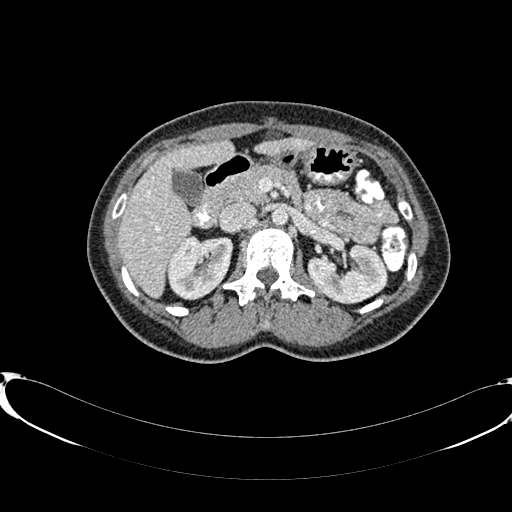 CT slice | Liver
2 liver regions are bounded by left=256, top=139, right=311, bottom=153; left=118, top=141, right=232, bottom=297. 2 kidney regions are bounded by left=169, top=238, right=231, bottom=297; left=309, top=244, right=385, bottom=302.